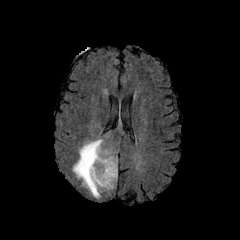
FLAIR MR image.
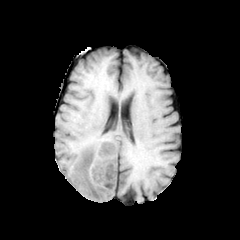
T1-weighted MR image.
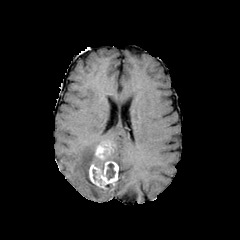
Post-contrast T1-weighted MR image of the same slice.
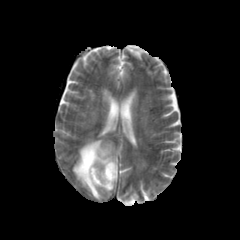
T2-weighted magnetic resonance of the same slice.
Head
<segmentation>
  <enhancing_tumor>(89,141,117,190)</enhancing_tumor>
  <non-enhancing_tumor_core>(107,163,114,178)</non-enhancing_tumor_core>
  <edema>(72,139,103,197)</edema>
</segmentation>